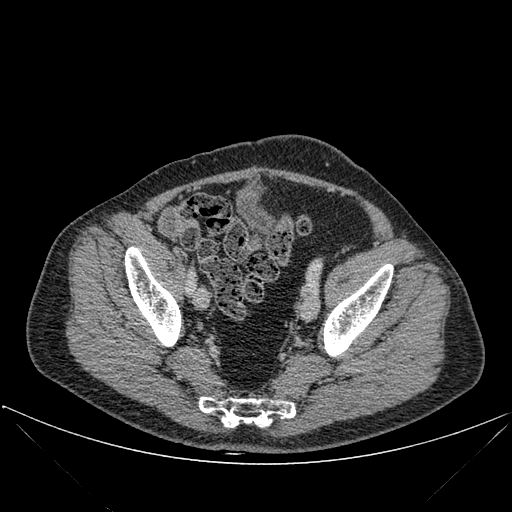 CT image
Bone at rect(199, 397, 295, 428); rect(125, 247, 180, 346); rect(324, 264, 393, 356).